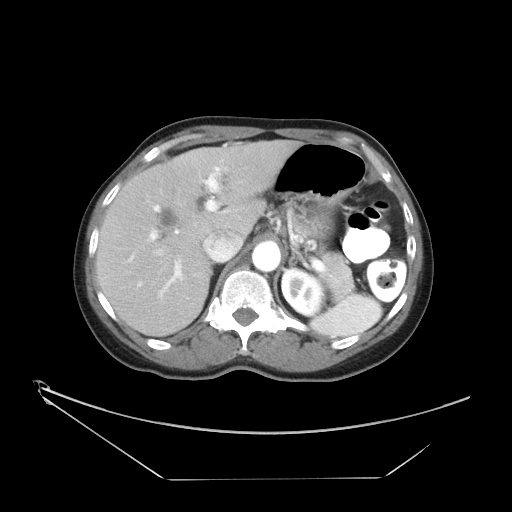 Abdomen; CT slice

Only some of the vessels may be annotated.
Hepatic vessel at (160, 261, 182, 295), (175, 230, 178, 233), (138, 282, 141, 285), (158, 250, 161, 254), (129, 256, 133, 260), (206, 200, 216, 210), (150, 230, 156, 238), (204, 234, 242, 254), (154, 206, 159, 210), (205, 167, 219, 190).